Slice 63 of 155 | Image size 240x240
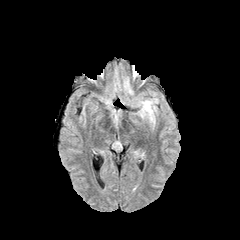
FLAIR MR.
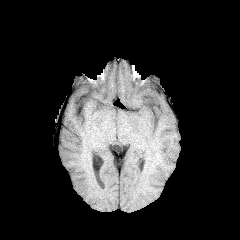
Same slice, T1-weighted MRI.
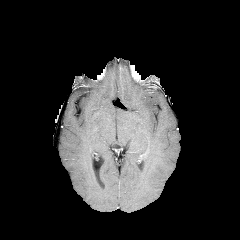
Post-contrast T1-weighted magnetic resonance of the same slice.
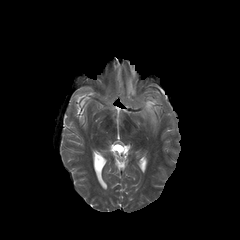
T2-weighted MR of the same slice.
edema: [137, 97, 157, 123]